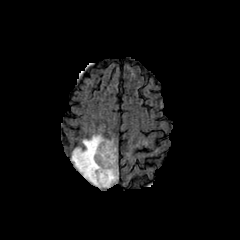
FLAIR MRI.
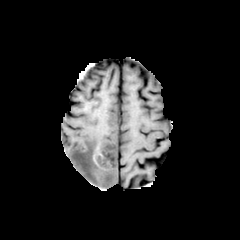
Same slice, T1-weighted MR.
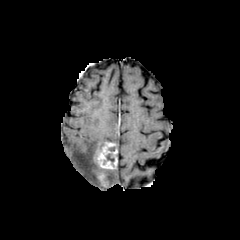
Post-contrast T1-weighted MRI.
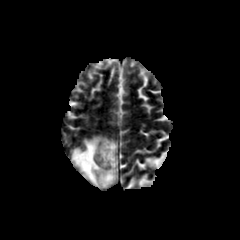
Same slice, T2-weighted MR.
240x240. Brain.
Edema = {"x1": 71, "y1": 134, "x2": 113, "y2": 187}.
Non-enhancing tumor core = {"x1": 107, "y1": 172, "x2": 116, "y2": 182}.
Enhancing tumor = {"x1": 95, "y1": 141, "x2": 117, "y2": 187}.